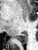

MR image. Segmented structures:
- posterior hippocampus: {"x1": 15, "y1": 34, "x2": 26, "y2": 43}